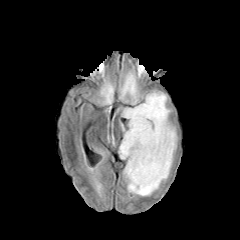
FLAIR MRI.
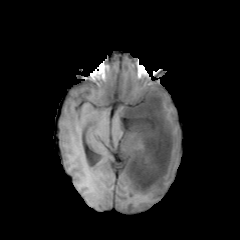
Same slice, T1-weighted MRI.
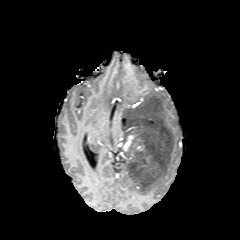
Same slice, post-contrast T1-weighted MR image.
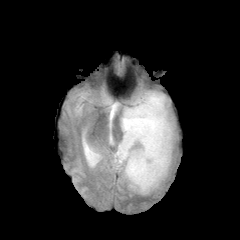
T2-weighted MR image.
Image size 240x240 | Brain
Annotated regions:
• edema: rect(132, 138, 143, 149); rect(121, 89, 176, 195); rect(103, 95, 110, 102)
• non-enhancing tumor core: rect(120, 93, 171, 194)
• enhancing tumor: rect(119, 134, 134, 151)